Computed tomography; Liver; Image size 512x512
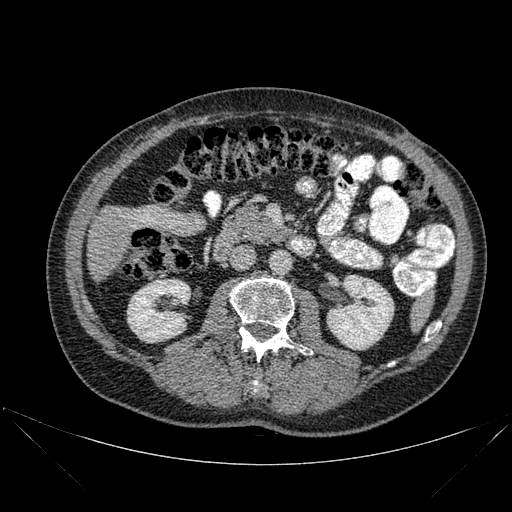

{
  "liver": [
    "rect(87, 207, 131, 280)"
  ],
  "kidney": [
    "rect(127, 280, 190, 342)",
    "rect(327, 275, 393, 349)"
  ],
  "bone": [
    "rect(252, 379, 260, 391)",
    "rect(425, 322, 441, 341)",
    "rect(230, 278, 312, 361)"
  ]
}